Field of view 462 mm wide, 2.50 mm slice spacing. Slice 45/101. CT image. 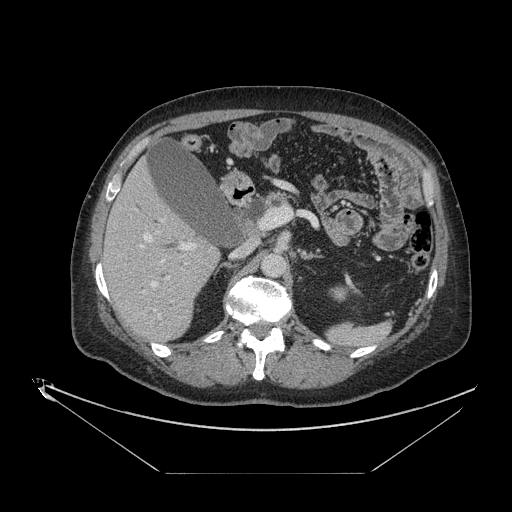

Findings:
• pancreas: 266:191:287:208